Liver. CT slice.

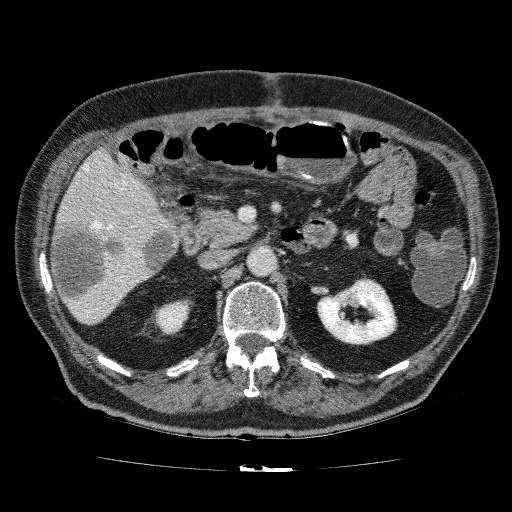 {"kidney": ["l=155, t=301, r=188, b=334", "l=317, t=279, r=395, b=344"], "hepatic_lesion": ["l=139, t=226, r=177, b=276", "l=50, t=217, r=126, b=304"], "liver": ["l=56, t=146, r=183, b=325"]}